Slice 46/155 | Head | 240x240
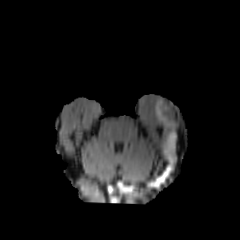
FLAIR MR image.
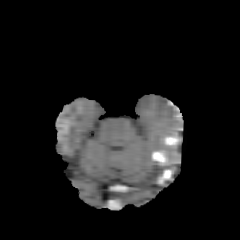
Same slice, T1-weighted MRI.
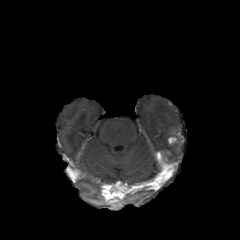
Post-contrast T1-weighted magnetic resonance.
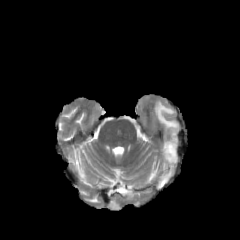
Same slice, T2-weighted MR image.
enhancing_tumor:
  - (168,137,178,143)
edema:
  - (154,100,180,162)